Abdomen | CT image 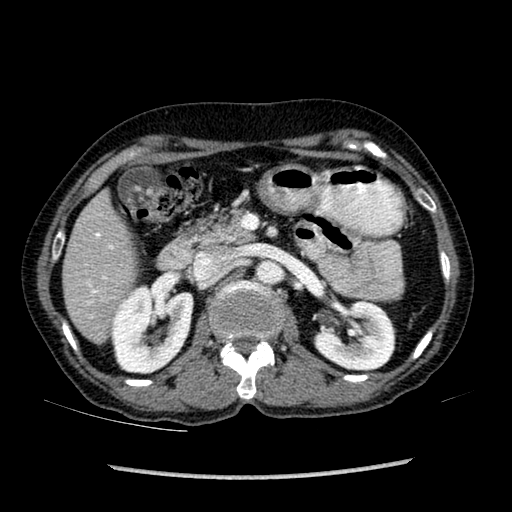
Kidney — left=112, top=281, right=192, bottom=372; left=316, top=302, right=393, bottom=368.
Liver — left=63, top=207, right=133, bottom=334.